Slice 87 of 155; Brain; 240x240
FLAIR MRI.
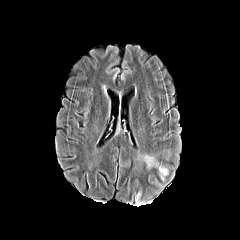
T1-weighted MR image.
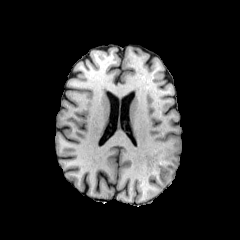
Post-contrast T1-weighted MRI.
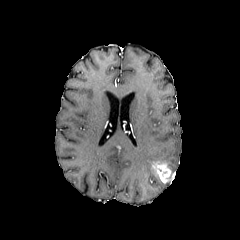
T2-weighted MRI.
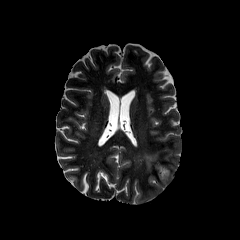
Annotated regions:
- enhancing tumor: box(151, 161, 174, 182)
- edema: box(142, 153, 158, 170)